CT scan slice 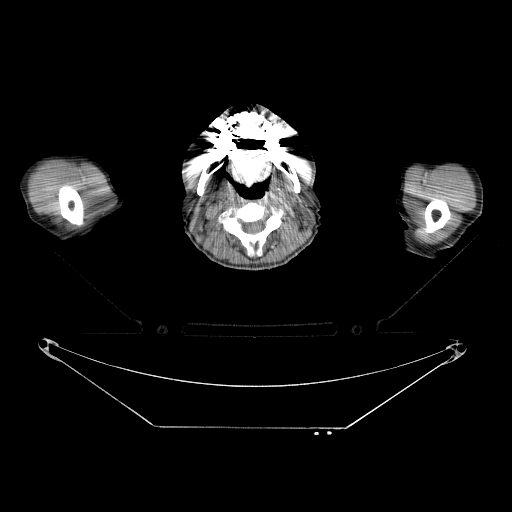

4 bone regions appear at x1=425 y1=198 x2=450 y2=232, x1=223 y1=202 x2=281 y2=254, x1=59 y1=185 x2=83 y2=224, x1=189 y1=111 x2=305 y2=195.